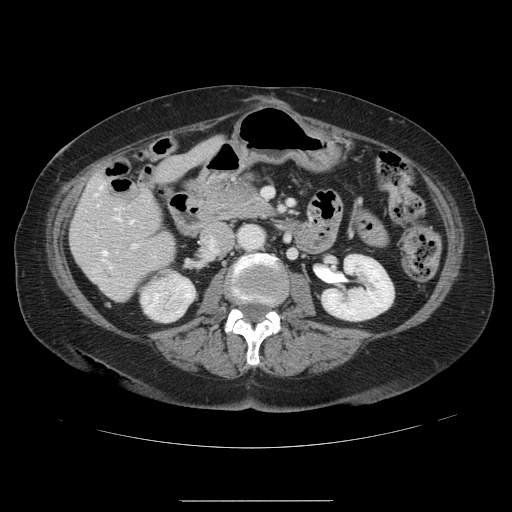

Liver | CT scan slice | Image size 512x512

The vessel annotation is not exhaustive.
Findings:
• hepatic vessel: [x1=129, y1=220, x2=132, y2=223], [x1=95, y1=193, x2=97, y2=195], [x1=115, y1=207, x2=121, y2=219], [x1=109, y1=264, x2=110, y2=267], [x1=102, y1=250, x2=106, y2=254], [x1=131, y1=244, x2=136, y2=247], [x1=99, y1=181, x2=105, y2=187]